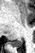

MRI slice
Posterior hippocampus — x1=12, y1=39, x2=22, y2=47.